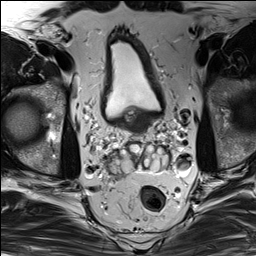
T2-weighted magnetic resonance.
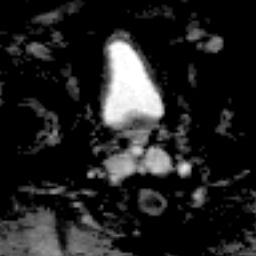
ADC MR.
- prostate transition zone: <box>127,110,144,128</box>